FLAIR MR image.
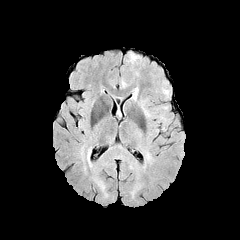
T1-weighted MR image.
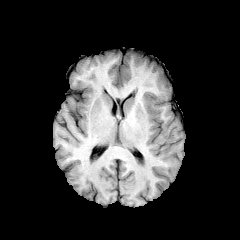
Post-contrast T1-weighted MRI.
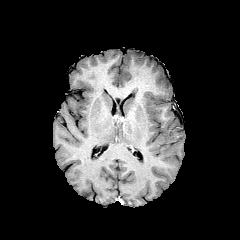
T2-weighted MR image.
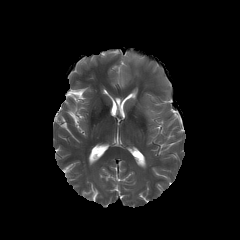
Edema: bounding box 130:87:137:101, 127:53:140:63, 143:107:154:117.